CT

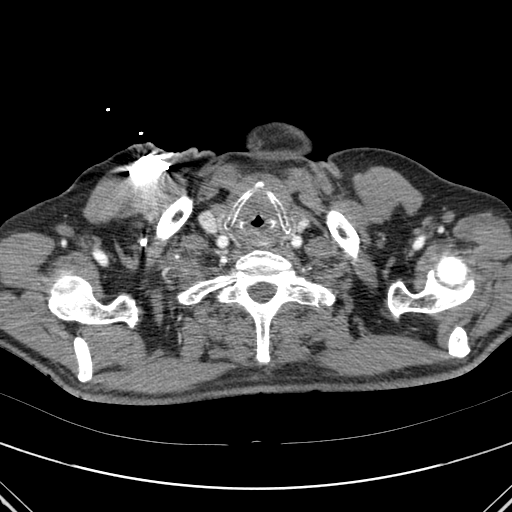 Bone at x1=48 y1=270 x2=137 y2=327, x1=448 y1=327 x2=469 y2=357, x1=413 y1=237 x2=423 y2=248, x1=326 y1=210 x2=359 y2=260, x1=388 y1=253 x2=474 y2=316, x1=177 y1=250 x2=334 y2=362, x1=74 y1=337 x2=92 y2=381, x1=156 y1=195 x2=192 y2=241.